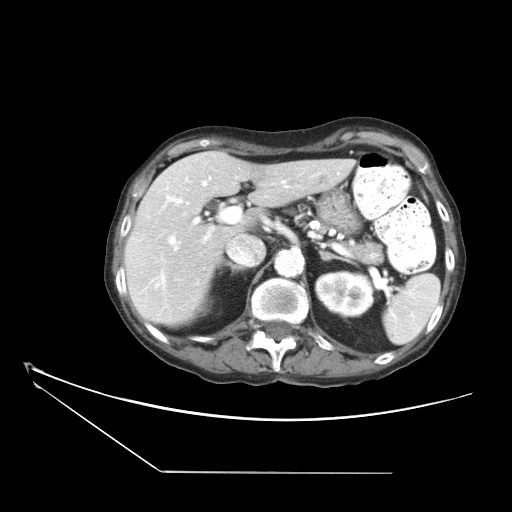

CT image, Abdomen, Image size 512x512

<segmentation>
  <pancreas>(x1=347, y1=244, x2=379, y2=261)</pancreas>
</segmentation>